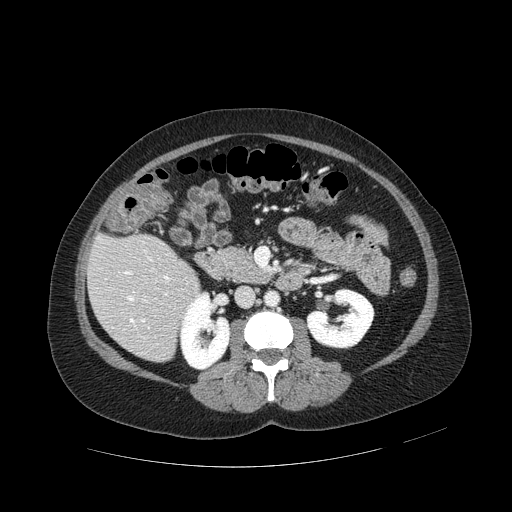 CT image. pancreas: [223,248,270,282]